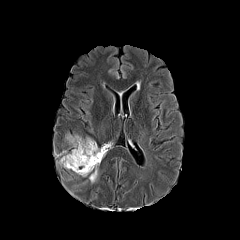
FLAIR magnetic resonance.
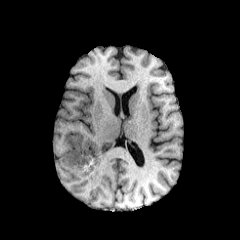
Same slice, T1-weighted MR.
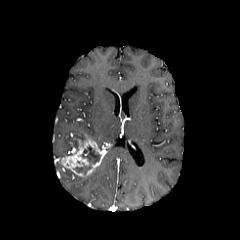
Post-contrast T1-weighted magnetic resonance.
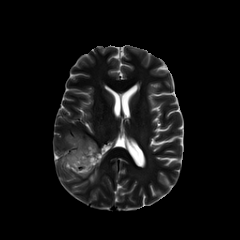
T2-weighted MR.
Edema — (89, 168, 97, 183).
Non-enhancing tumor core — (68, 136, 78, 150), (73, 145, 100, 174).
Enhancing tumor — (61, 138, 105, 176).